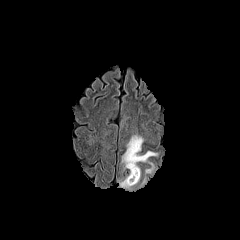
FLAIR MR.
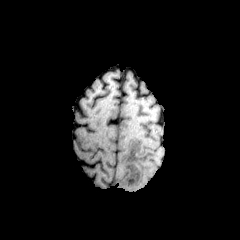
Same slice, T1-weighted MR image.
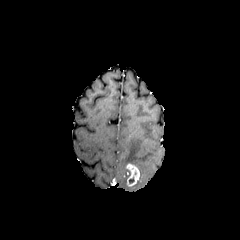
Same slice, post-contrast T1-weighted MRI.
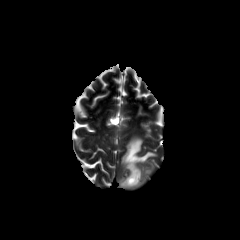
T2-weighted MRI.
Image size 240x240.
The enhancing tumor appears at left=126, top=163, right=140, bottom=185. 3 edema regions appear at left=122, top=136, right=155, bottom=165; left=117, top=177, right=146, bottom=191; left=146, top=163, right=154, bottom=173.